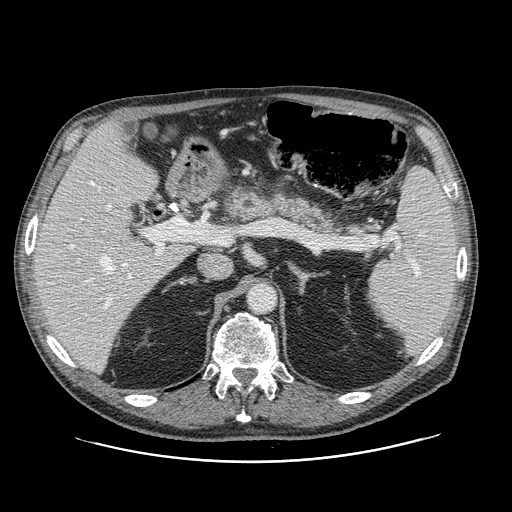 CT slice; Abdomen

pancreas:
  - box=[226, 193, 336, 233]